512x512; Slice 42/87; CT; Abdomen 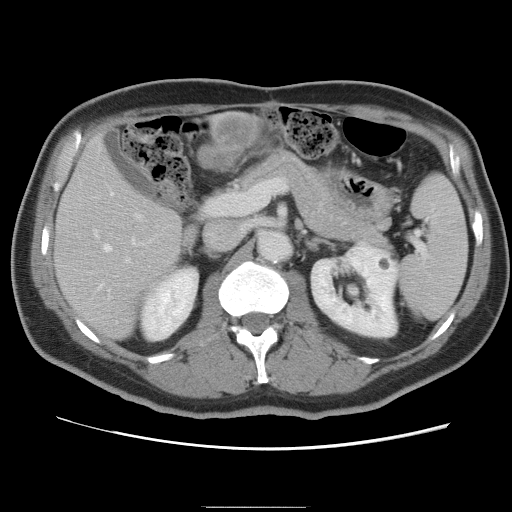

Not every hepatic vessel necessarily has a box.
liver_tumor:
  - (x1=203, y1=119, x2=255, y2=168)
hepatic_vessel:
  - (x1=103, y1=244, x2=110, y2=250)
  - (x1=97, y1=282, x2=103, y2=288)
  - (x1=135, y1=213, x2=141, y2=218)
  - (x1=110, y1=191, x2=112, y2=194)
  - (x1=94, y1=229, x2=97, y2=235)
  - (x1=131, y1=238, x2=137, y2=245)
  - (x1=124, y1=257, x2=129, y2=261)
  - (x1=107, y1=288, x2=109, y2=296)